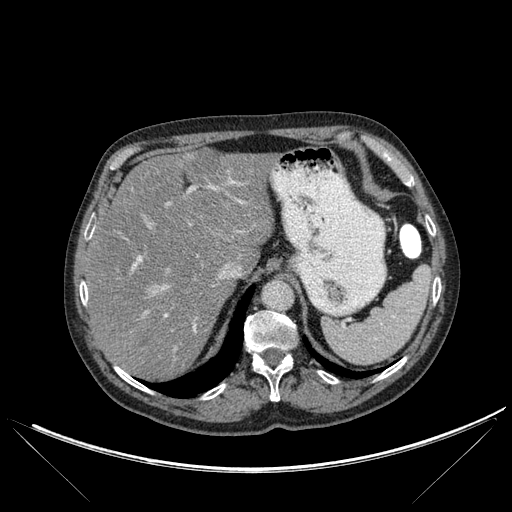 Liver, CT scan slice

liver lesion: <box>189,149,223,174</box>, <box>139,333,154,345</box> | bone: <box>377,357,406,379</box>, <box>401,172,413,185</box>, <box>80,282,87,304</box>, <box>202,384,225,399</box>, <box>426,216,435,235</box>, <box>85,231,92,238</box>, <box>318,371,338,383</box>, <box>244,311,296,401</box>, <box>432,277,441,302</box>, <box>114,367,151,392</box> | liver: <box>87,150,273,381</box> | lung: <box>142,285,254,397</box>, <box>304,338,381,378</box>